CT
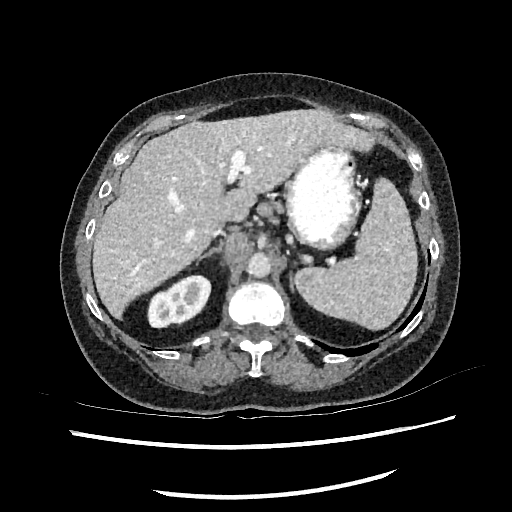

Kidney at l=149, t=276, r=210, b=326.
Liver at l=93, t=109, r=375, b=319.